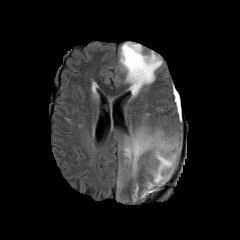
FLAIR magnetic resonance.
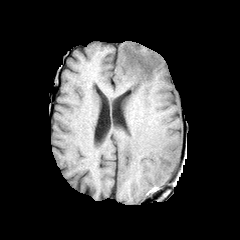
Same slice, T1-weighted MRI.
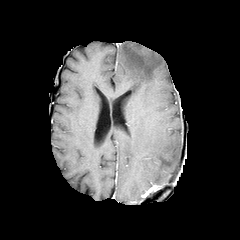
Post-contrast T1-weighted MR image.
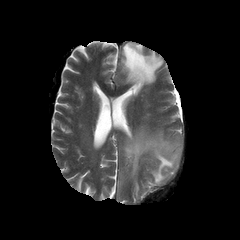
T2-weighted MRI of the same slice.
Head
non-enhancing tumor core: x1=142, y1=183, x2=159, y2=197; x1=126, y1=47, x2=151, y2=77 | edema: x1=119, y1=42, x2=163, y2=96; x1=123, y1=133, x2=180, y2=193